Cardiac | Field of view 400x400 mm | Image size 320x320 | MRI
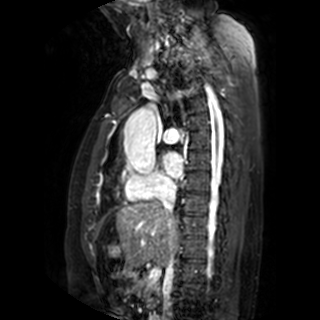
Annotated regions:
- left atrium: bbox=[164, 153, 182, 177]